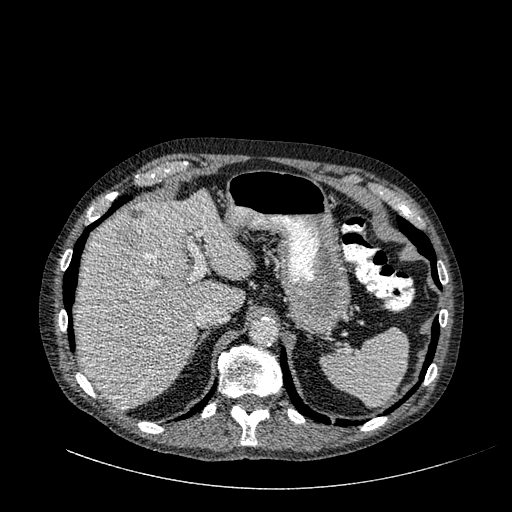
Liver | Computed tomography
{"liver_lesion": ["(left=116, top=225, right=142, bottom=250)", "(left=128, top=209, right=143, bottom=218)"], "liver": ["(left=75, top=190, right=250, bottom=409)"]}